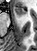

MR | Image size 37x51
<segmentation>
  <anterior_hippocampus>[14, 7, 26, 15]</anterior_hippocampus>
</segmentation>